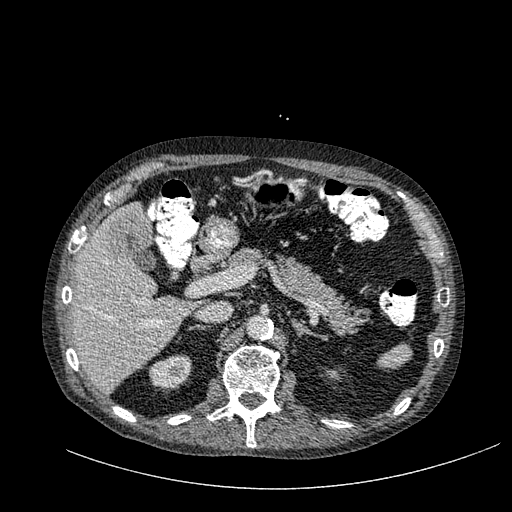
512x512, CT
<segmentation>
  <focal_liver_lesion>box(106, 210, 150, 264)</focal_liver_lesion>
  <liver>box(73, 202, 203, 391); box(124, 231, 140, 240)</liver>
  <kidney>box(326, 370, 340, 379); box(149, 354, 191, 388)</kidney>
</segmentation>